FLAIR MRI.
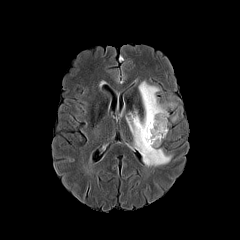
T1-weighted MR image.
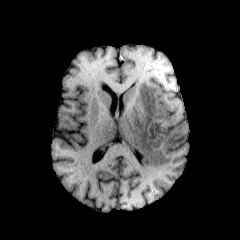
Post-contrast T1-weighted MR image.
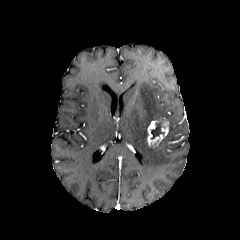
T2-weighted MR.
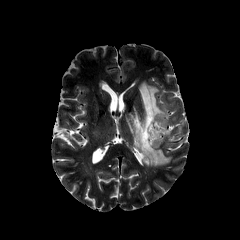
• non-enhancing tumor core: (x1=160, y1=104, x2=172, y2=110), (x1=150, y1=122, x2=164, y2=139)
• edema: (x1=126, y1=81, x2=172, y2=167)
• enhancing tumor: (x1=147, y1=117, x2=168, y2=147)